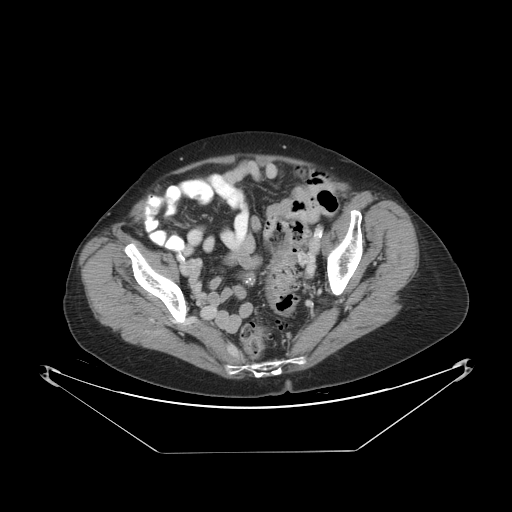
CT image

Colon tumor — box=[266, 227, 296, 304].